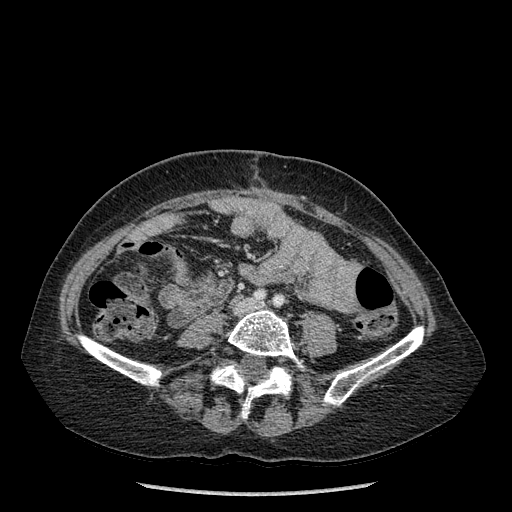

CT image
4 bone regions are located at 228:309:302:367, 78:335:161:385, 323:326:423:405, 211:362:291:418.